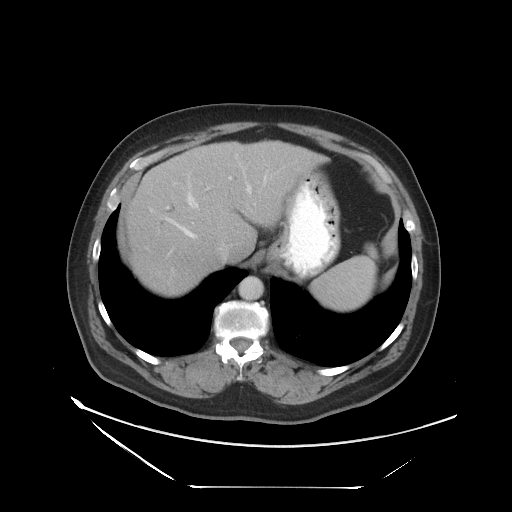

Abdomen, 512x512 px, CT
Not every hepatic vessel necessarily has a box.
Annotated regions:
• hepatic vessel: l=246, t=183, r=249, b=193; l=188, t=182, r=189, b=188; l=191, t=222, r=194, b=224; l=187, t=191, r=195, b=204; l=166, t=217, r=197, b=238; l=229, t=176, r=231, b=179